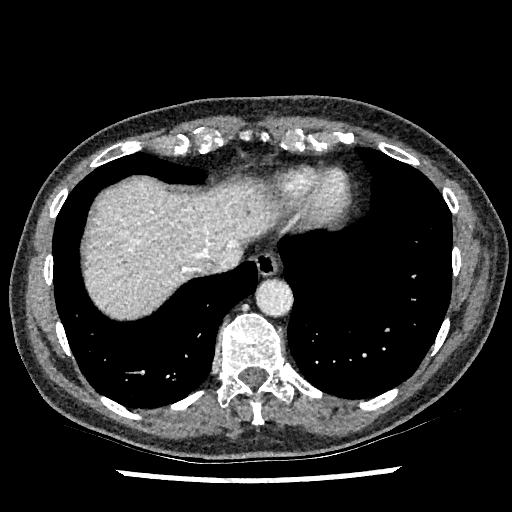

Abdomen, Computed tomography
liver: box(81, 177, 279, 321)